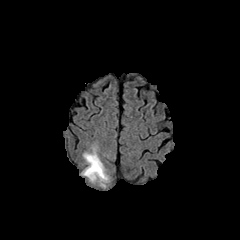
FLAIR magnetic resonance.
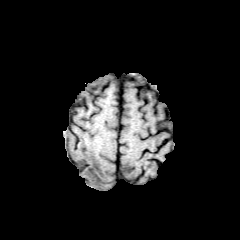
T1-weighted MR image.
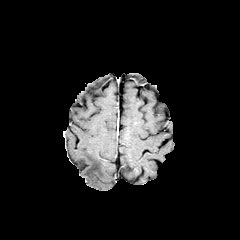
Post-contrast T1-weighted MR of the same slice.
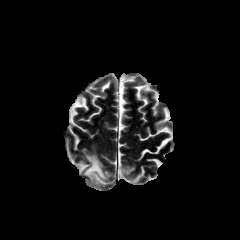
Same slice, T2-weighted magnetic resonance.
Head | Image size 240x240
edema:
  - bbox=[79, 145, 111, 187]